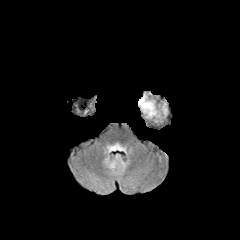
FLAIR MR.
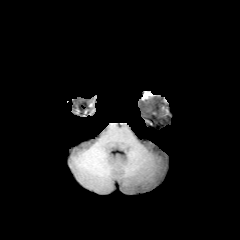
T1-weighted MR.
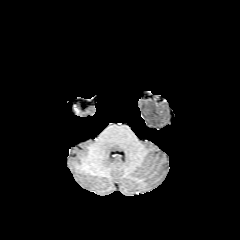
Same slice, post-contrast T1-weighted MR.
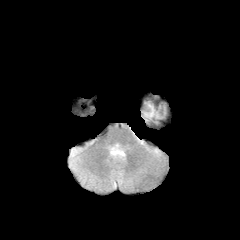
T2-weighted MR.
Head
Segmented structures:
• edema: bbox(142, 99, 159, 120)